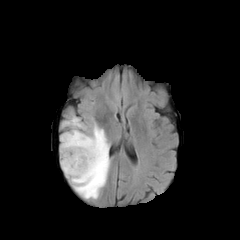
FLAIR MR image.
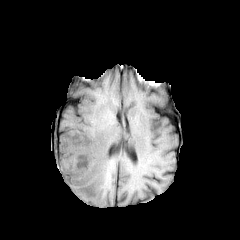
T1-weighted MR image.
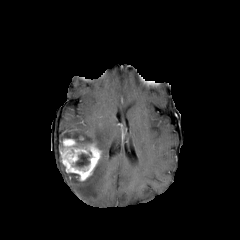
Post-contrast T1-weighted MR image.
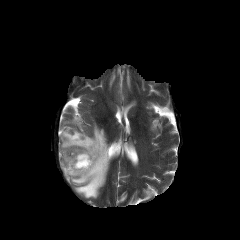
Same slice, T2-weighted MR.
240x240.
The enhancing tumor is bounded by [x1=59, y1=136, x2=102, y2=182]. The edema lies within [x1=60, y1=116, x2=109, y2=199]. The non-enhancing tumor core is located at [x1=76, y1=154, x2=89, y2=166].